Brain
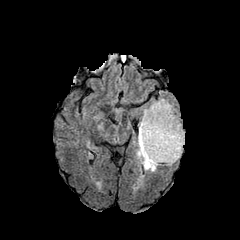
FLAIR magnetic resonance.
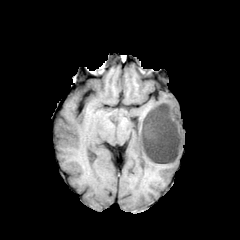
T1-weighted MRI.
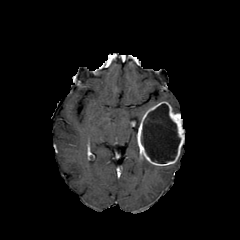
Same slice, post-contrast T1-weighted MRI.
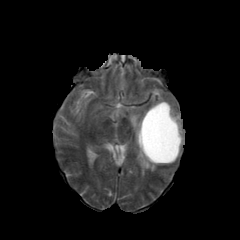
T2-weighted magnetic resonance.
<segmentation>
  <edema>bbox(135, 146, 158, 172); bbox(132, 101, 157, 122)</edema>
  <enhancing_tumor>bbox(136, 101, 184, 165)</enhancing_tumor>
  <non-enhancing_tumor_core>bbox(142, 104, 179, 163)</non-enhancing_tumor_core>
</segmentation>